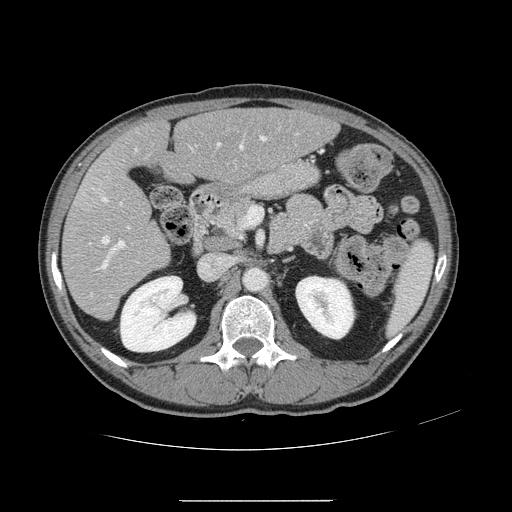
Abdomen, CT slice
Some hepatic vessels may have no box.
hepatic_vessel:
  - [x1=92, y1=188, x2=95, y2=190]
  - [x1=116, y1=241, x2=124, y2=248]
  - [x1=135, y1=148, x2=136, y2=150]
  - [x1=90, y1=294, x2=92, y2=297]
  - [x1=120, y1=203, x2=121, y2=205]
  - [x1=217, y1=143, x2=220, y2=145]
  - [x1=261, y1=136, x2=266, y2=139]
  - [x1=102, y1=197, x2=107, y2=201]
  - [x1=102, y1=236, x2=108, y2=243]
  - [x1=239, y1=142, x2=243, y2=148]
  - [x1=97, y1=258, x2=107, y2=269]
  - [x1=89, y1=243, x2=91, y2=244]
  - [x1=106, y1=176, x2=109, y2=178]